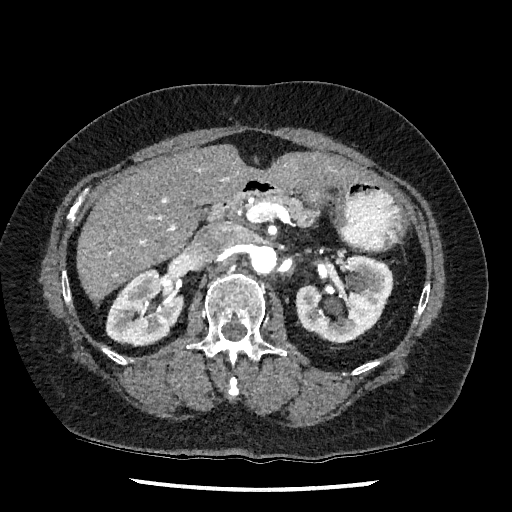 Liver. CT scan slice.
liver: x1=77, y1=145, x2=371, y2=300 | kidney: x1=106, y1=260, x2=186, y2=345; x1=296, y1=256, x2=392, y2=342